Field of view 387x387 mm; Computed tomography; Abdomen 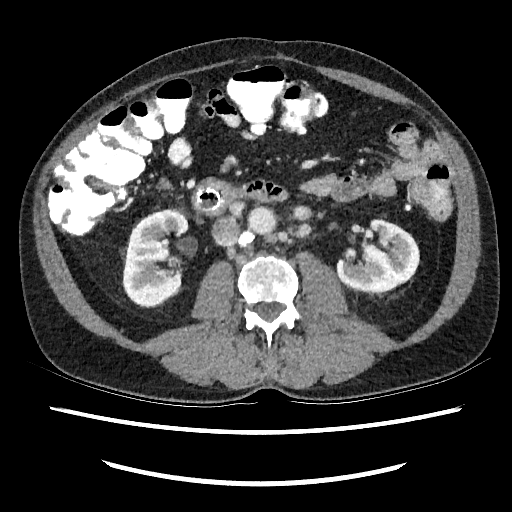

2 kidney regions appear at x1=337, y1=220, x2=418, y2=293; x1=124, y1=210, x2=187, y2=306.